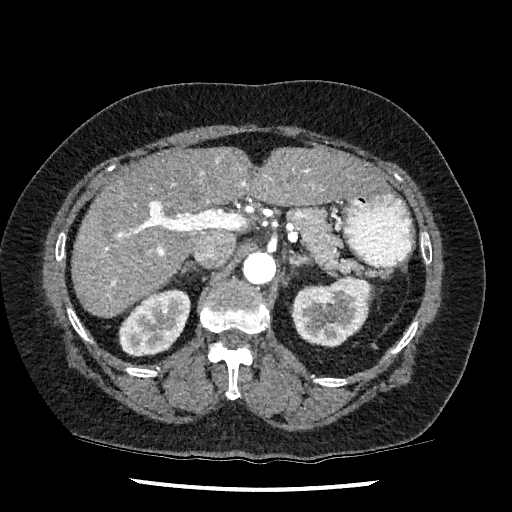

Image size 512x512; CT scan slice; Liver
Annotated regions:
* liver: <box>71,147,386,316</box>
* kidney: <box>292,277,369,346</box>, <box>120,290,189,355</box>